240x240 | Head
FLAIR magnetic resonance.
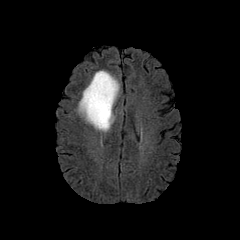
T1-weighted MR.
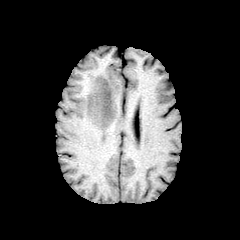
Post-contrast T1-weighted magnetic resonance.
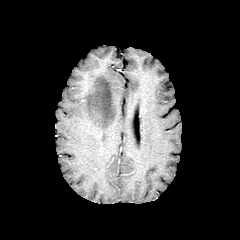
T2-weighted MR.
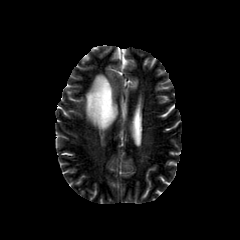
<segmentation>
  <edema>region(78, 70, 119, 132)</edema>
</segmentation>